FLAIR MR image.
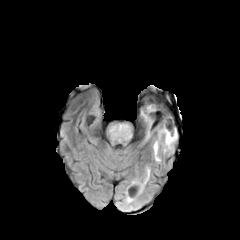
T1-weighted MRI.
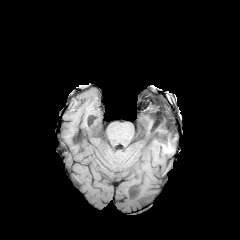
Post-contrast T1-weighted MRI.
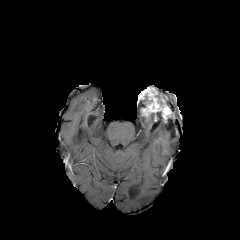
T2-weighted magnetic resonance.
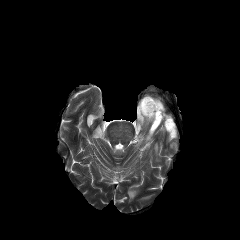
Brain
Edema: bounding box box=[146, 120, 151, 139]; box=[153, 123, 177, 161].
Non-enhancing tumor core: bounding box box=[150, 110, 162, 121].
Enhancing tumor: bounding box box=[140, 102, 169, 123].